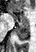 Hippocampus. MRI slice.
The posterior hippocampus is at <box>15,23,29,40</box>. 2 anterior hippocampus regions are located at <box>8,10,12,12</box>, <box>12,14,28,22</box>.